512x512, CT image, Slice 70 of 151
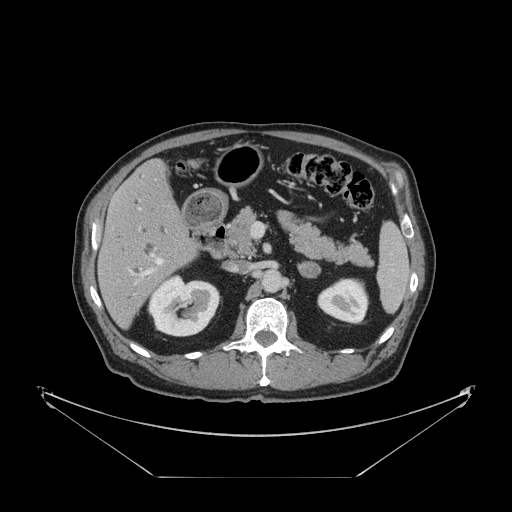 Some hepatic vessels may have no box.
{
  "hepatic_vessel": [
    "(140,269,152,276)",
    "(151,254,162,264)",
    "(134,282,136,283)",
    "(138,208,140,209)",
    "(251,222,263,236)",
    "(127,268,133,274)"
  ]
}